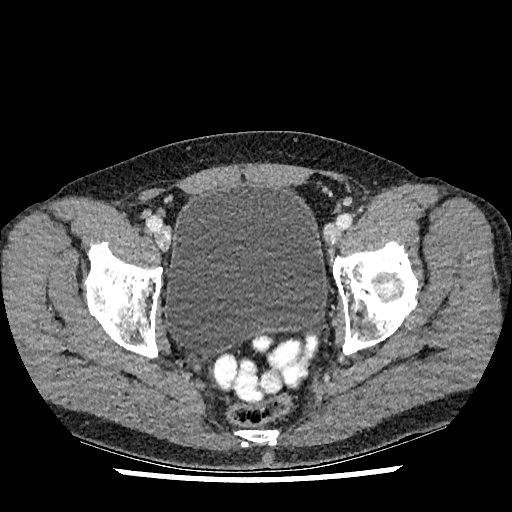
Lower abdomen | CT image
Urinary bladder = <bbox>164, 185, 327, 356</bbox>.